Abdomen, Field of view 429x429 mm, CT scan slice

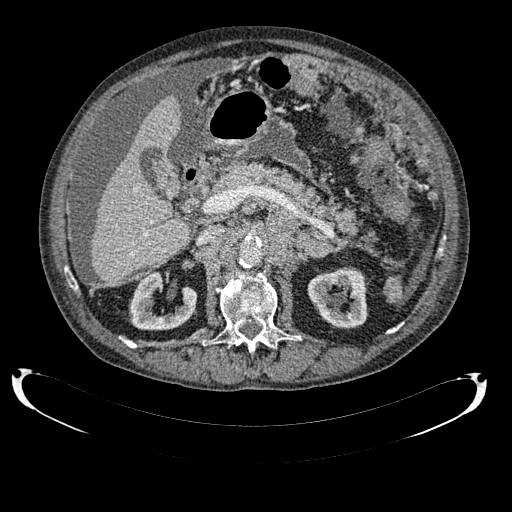

2 kidney regions are bounded by <bbox>308, 268, 366, 327</bbox>, <bbox>130, 272, 196, 329</bbox>. The liver is bounded by <bbox>91, 95, 190, 284</bbox>.